FLAIR magnetic resonance.
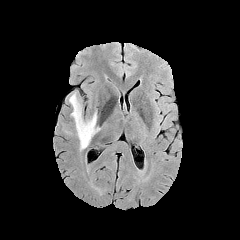
T1-weighted MR.
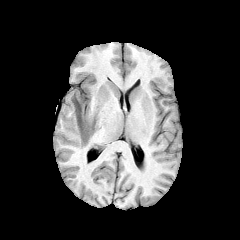
Post-contrast T1-weighted MRI.
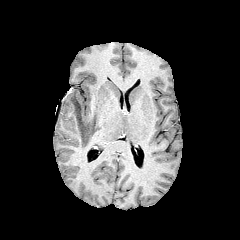
T2-weighted MR image.
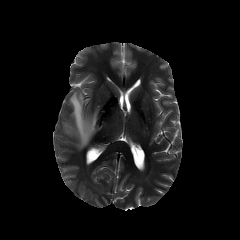
Brain
{
  "non-enhancing_tumor_core": [
    "box(74, 101, 81, 124)"
  ],
  "edema": [
    "box(61, 91, 99, 150)"
  ]
}